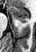

36x52, Medial temporal lobe, Magnetic resonance
Anterior hippocampus: 9:6:28:23.